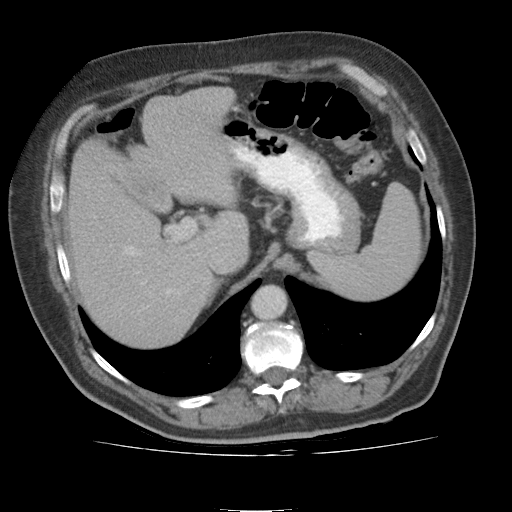
Abdomen | CT
Liver = [70, 88, 241, 345].
Liver lesion = [129, 175, 164, 202].